FLAIR magnetic resonance.
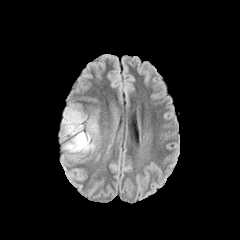
T1-weighted MRI.
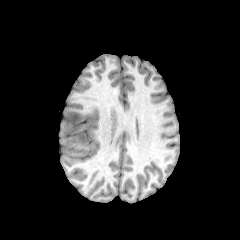
Post-contrast T1-weighted MR image.
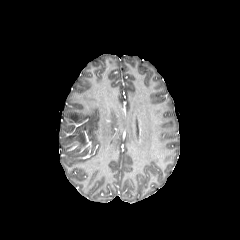
T2-weighted MR image.
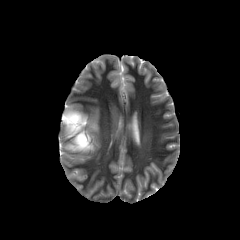
Image size 240x240
<segmentation>
  <edema>62, 106, 87, 122; 80, 117, 98, 154; 62, 122, 83, 149</edema>
  <non-enhancing_tumor_core>68, 116, 79, 135; 68, 133, 87, 151</non-enhancing_tumor_core>
</segmentation>